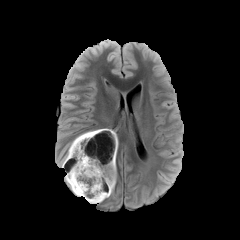
FLAIR MR image.
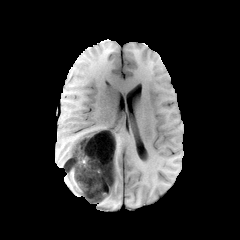
T1-weighted MRI.
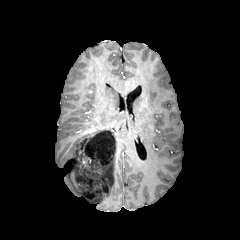
Same slice, post-contrast T1-weighted MR image.
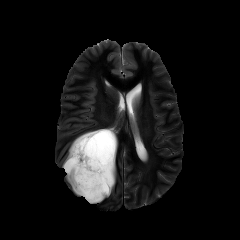
T2-weighted MR.
240x240 px
The non-enhancing tumor core is located at (64, 129, 115, 201). 4 edema regions appear at (66, 174, 81, 195), (85, 184, 114, 203), (62, 138, 75, 166), (100, 131, 115, 144).